Slice 50 of 99, CT scan slice, 512x512 px 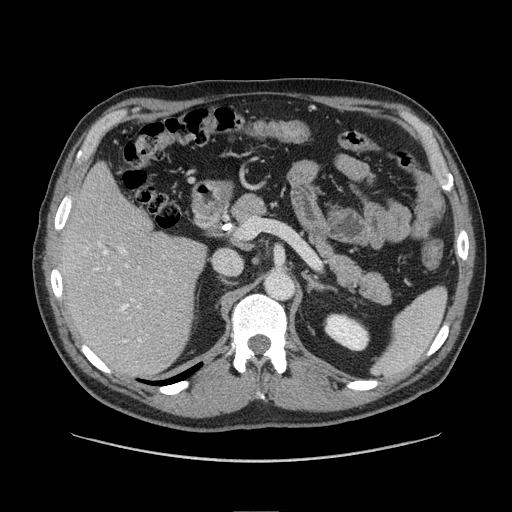

pancreas: bbox(229, 191, 270, 223); bbox(305, 232, 395, 309)